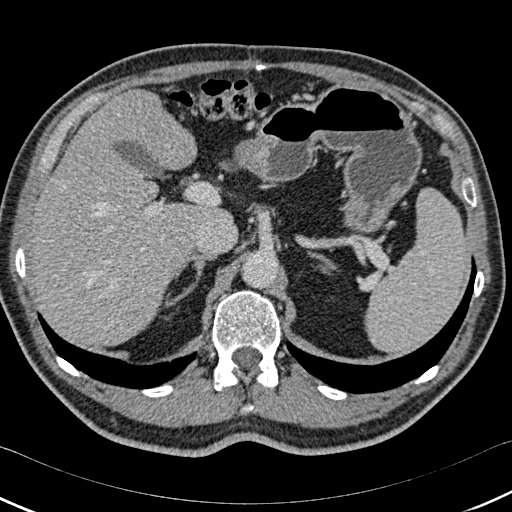

512x512 px; CT; Abdomen

Annotated regions:
• lung: (left=38, top=313, right=196, bottom=389), (left=286, top=256, right=476, bottom=393)
• bone: (left=318, top=386, right=346, bottom=399), (left=415, top=366, right=438, bottom=383), (left=142, top=385, right=172, bottom=397), (left=13, top=248, right=25, bottom=277), (left=462, top=178, right=476, bottom=206), (left=474, top=271, right=483, bottom=296), (left=212, top=291, right=280, bottom=390), (left=56, top=357, right=79, bottom=376)
• liver: (left=34, top=89, right=227, bottom=345)